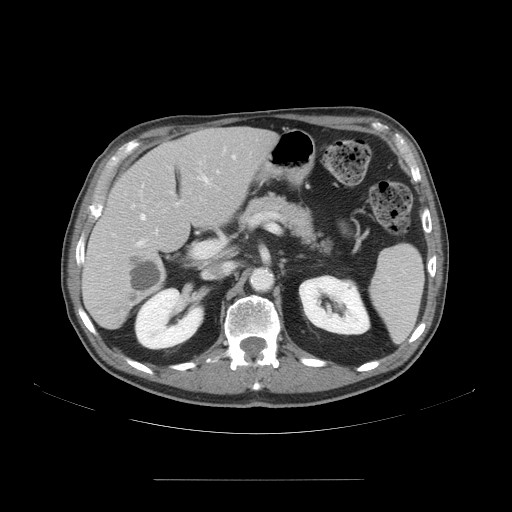
Abdomen; Computed tomography
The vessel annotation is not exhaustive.
8 hepatic vessel regions appear at 232 154 235 159, 139 213 145 220, 194 238 224 257, 216 170 219 173, 135 238 146 247, 130 204 134 208, 197 171 210 184, 155 228 157 234.